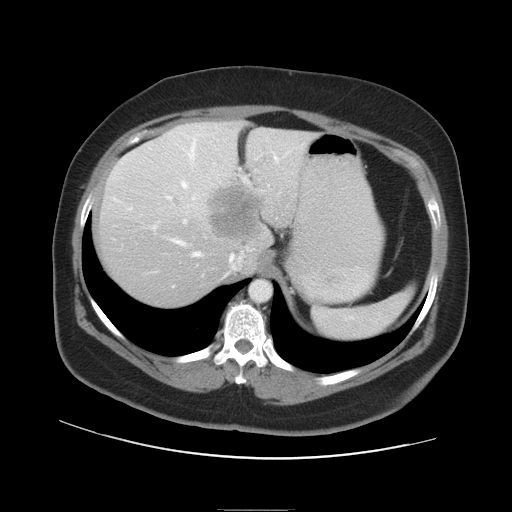

512x512 | CT | Liver

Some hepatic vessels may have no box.
<segmentation>
  <liver_tumor>(207, 186, 259, 236)</liver_tumor>
  <hepatic_vessel>(192, 251, 201, 256), (229, 252, 242, 269), (243, 178, 247, 182), (170, 238, 185, 246)</hepatic_vessel>
</segmentation>